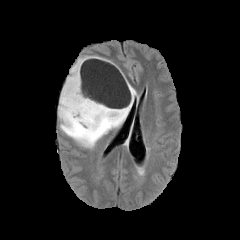
FLAIR magnetic resonance.
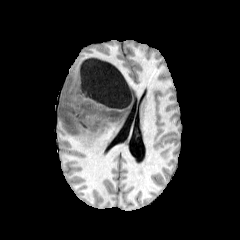
T1-weighted MRI of the same slice.
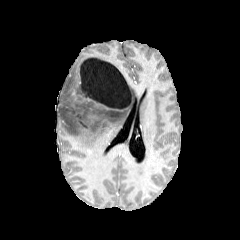
Post-contrast T1-weighted MR image of the same slice.
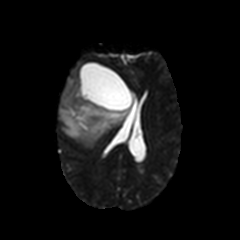
T2-weighted MR image.
- edema: bbox(57, 56, 137, 148)
- non-enhancing tumor core: bbox(60, 76, 127, 133)